FLAIR MR.
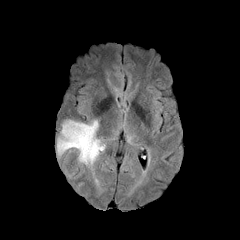
T1-weighted MRI.
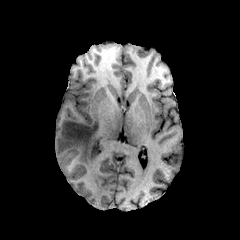
Post-contrast T1-weighted MR image.
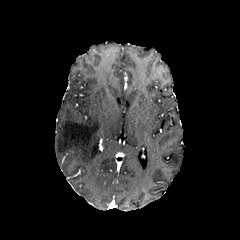
T2-weighted magnetic resonance.
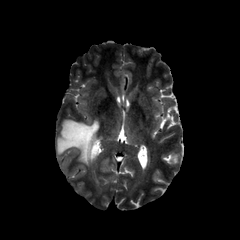
The edema is located at 57 120 105 171.